CT image

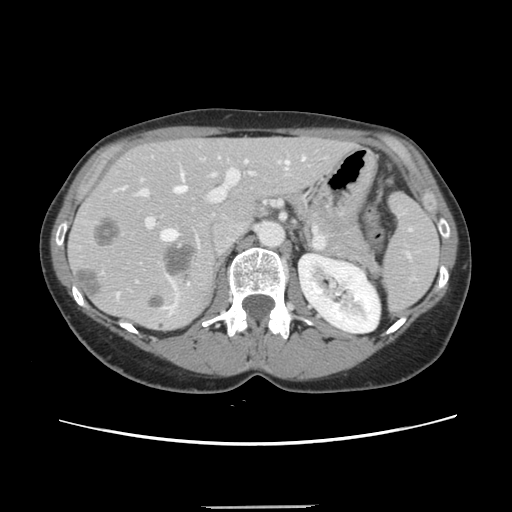 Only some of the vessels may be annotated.
Largest 15 of 16 hepatic vessel regions: {"x1": 212, "y1": 173, "x2": 214, "y2": 175}, {"x1": 160, "y1": 229, "x2": 176, "y2": 240}, {"x1": 302, "y1": 157, "x2": 304, "y2": 159}, {"x1": 136, "y1": 189, "x2": 147, "y2": 195}, {"x1": 207, "y1": 168, "x2": 238, "y2": 201}, {"x1": 141, "y1": 178, "x2": 142, "y2": 180}, {"x1": 249, "y1": 171, "x2": 252, "y2": 173}, {"x1": 117, "y1": 187, "x2": 124, "y2": 189}, {"x1": 181, "y1": 172, "x2": 183, "y2": 179}, {"x1": 116, "y1": 293, "x2": 118, "y2": 296}, {"x1": 196, "y1": 239, "x2": 198, "y2": 244}, {"x1": 278, "y1": 160, "x2": 288, "y2": 169}, {"x1": 174, "y1": 184, "x2": 185, "y2": 192}, {"x1": 244, "y1": 159, "x2": 246, "y2": 162}, {"x1": 145, "y1": 217, "x2": 153, "y2": 226}.
Liver tumor: {"x1": 75, "y1": 269, "x2": 100, "y2": 293}, {"x1": 94, "y1": 218, "x2": 120, "y2": 247}, {"x1": 163, "y1": 243, "x2": 194, "y2": 276}.